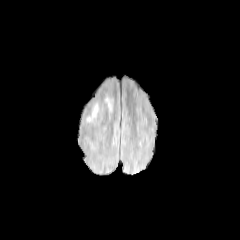
FLAIR MR.
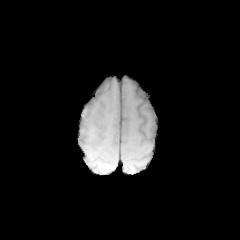
T1-weighted MR image.
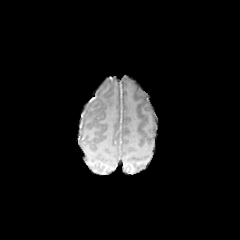
Post-contrast T1-weighted magnetic resonance.
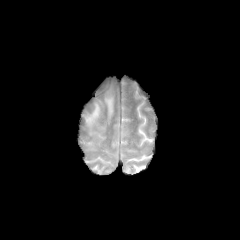
T2-weighted magnetic resonance of the same slice.
240x240 px, Brain
Edema = [x1=106, y1=96, x2=113, y2=110], [x1=87, y1=104, x2=99, y2=121].